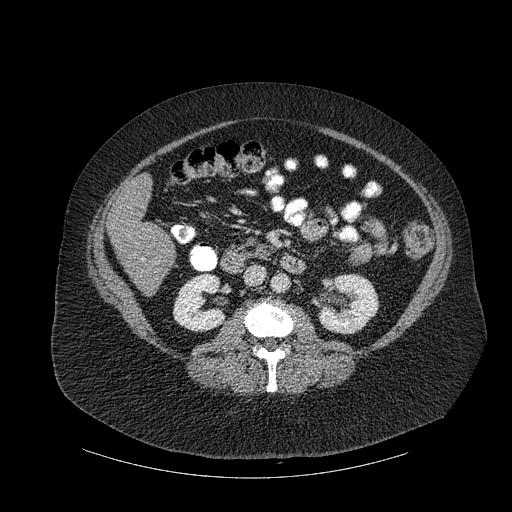
Computed tomography, Liver, 512x512
Liver: bounding box {"x1": 108, "y1": 174, "x2": 175, "y2": 291}.
Kidney: bounding box {"x1": 173, "y1": 274, "x2": 224, "y2": 330}, {"x1": 320, "y1": 275, "x2": 377, "y2": 333}.
Bone: bounding box {"x1": 244, "y1": 302, "x2": 295, "y2": 337}, {"x1": 254, "y1": 346, "x2": 288, "y2": 391}.